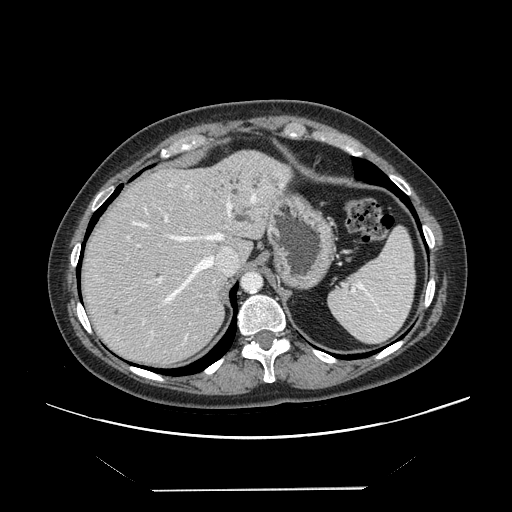 Abdomen; CT

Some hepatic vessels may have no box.
12 hepatic vessel regions appear at [168,232,224,241], [94,275,97,279], [223,195,233,226], [164,213,168,222], [244,181,245,183], [131,222,148,227], [232,224,242,225], [144,207,145,210], [162,247,238,304], [244,184,270,203], [156,276,163,282], [127,236,128,239].